MRI slice. Slice 26/35. 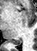 posterior_hippocampus:
  - [8, 39, 21, 44]